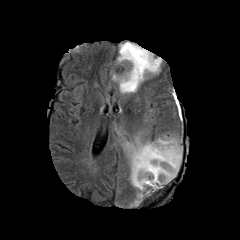
FLAIR magnetic resonance.
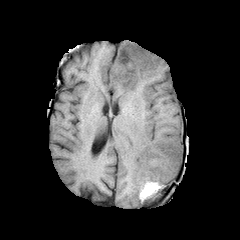
Same slice, T1-weighted MR image.
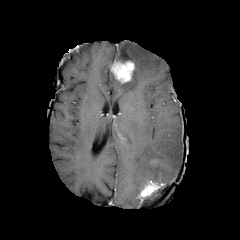
Same slice, post-contrast T1-weighted magnetic resonance.
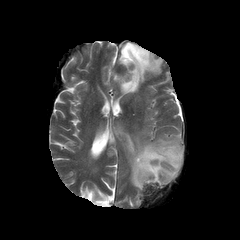
Same slice, T2-weighted magnetic resonance.
240x240.
Annotated regions:
• enhancing tumor: (x1=138, y1=181, x2=163, y2=197), (x1=113, y1=60, x2=135, y2=83)
• edema: (x1=117, y1=42, x2=142, y2=59), (x1=112, y1=50, x2=161, y2=93), (x1=126, y1=138, x2=182, y2=194)
• non-enhancing tumor core: (x1=111, y1=62, x2=123, y2=72), (x1=120, y1=47, x2=142, y2=61)